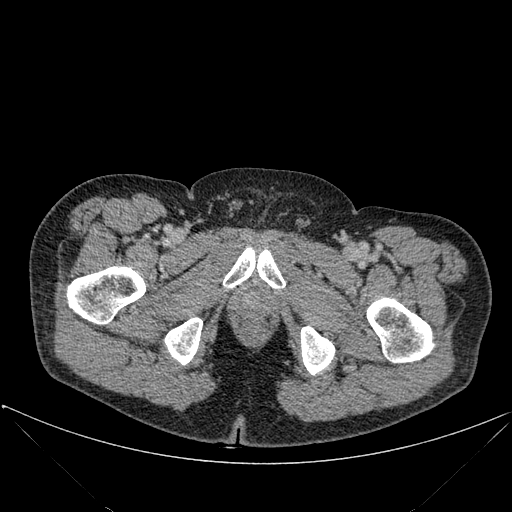
CT slice
5 bone regions are located at 165 317 202 364, 367 297 433 362, 223 247 285 288, 301 326 334 374, 67 266 145 323.